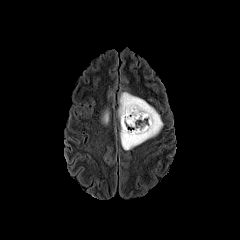
FLAIR MR.
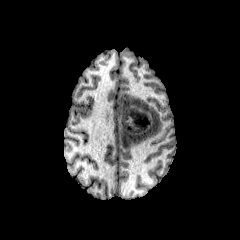
T1-weighted magnetic resonance.
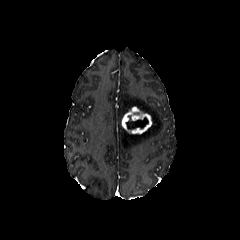
Same slice, post-contrast T1-weighted MR.
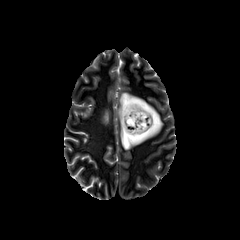
T2-weighted MR image.
240x240
non-enhancing_tumor_core:
  - <bbox>126, 117, 148, 130</bbox>
enhancing_tumor:
  - <bbox>121, 105, 154, 134</bbox>
edema:
  - <bbox>101, 110, 108, 124</bbox>
  - <bbox>118, 92, 163, 149</bbox>